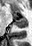 32x46 px. Magnetic resonance.

anterior hippocampus: 20 18 25 19 | posterior hippocampus: 14 20 26 28